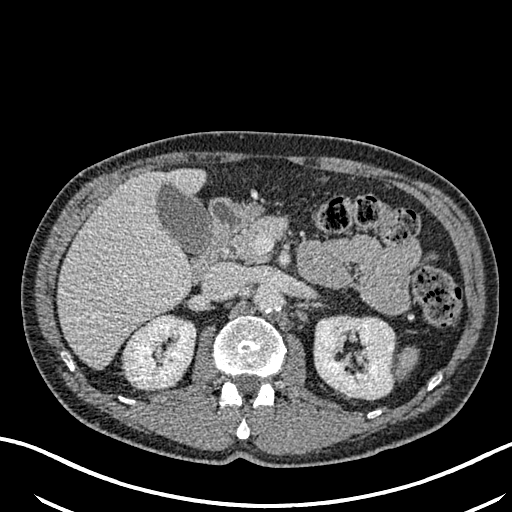

Computed tomography
kidney:
  - 314 317 393 396
  - 124 316 195 388
liver:
  - 57 170 204 368